Brain, Image width 240 mm
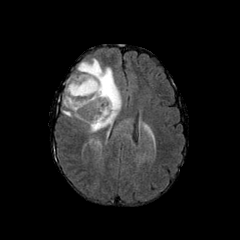
FLAIR MR.
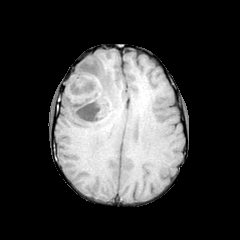
T1-weighted MR.
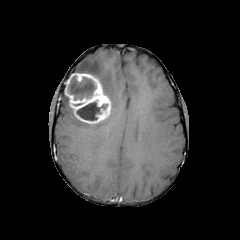
Same slice, post-contrast T1-weighted MR image.
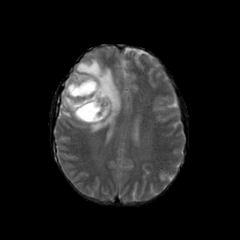
Same slice, T2-weighted MR.
Non-enhancing tumor core — x1=69, y1=76, x2=96, y2=99; x1=76, y1=101, x2=107, y2=120.
Enhancing tumor — x1=64, y1=73, x2=110, y2=123.
Edema — x1=77, y1=58, x2=121, y2=132; x1=62, y1=95, x2=74, y2=117.